Field of view 700 mm wide, 3.27 mm slice spacing, CT image, Liver, 512x512 px

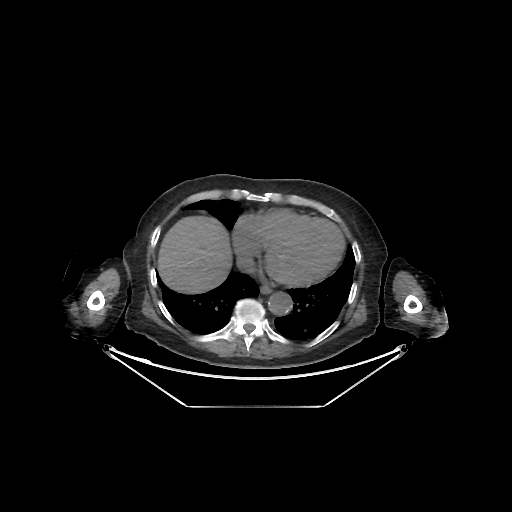 lung:
  - <bbox>156, 270, 259, 334</bbox>
  - <bbox>274, 244, 355, 340</bbox>
  - <bbox>182, 199, 244, 230</bbox>
liver:
  - <bbox>158, 216, 230, 293</bbox>
bone:
  - <bbox>87, 290, 104, 310</bbox>
  - <bbox>150, 269, 156, 286</bbox>
  - <bbox>197, 299, 286, 350</bbox>
  - <bbox>151, 227, 159, 246</bbox>
  - <bbox>158, 301, 172, 322</bbox>
  - <bbox>247, 193, 274, 201</bbox>
  - <bbox>348, 285, 356, 302</bbox>
  - <bbox>353, 242, 360, 261</bbox>
  - <bbox>310, 323, 338, 345</bbox>
  - <bbox>404, 295, 422, 313</bbox>